FLAIR MR.
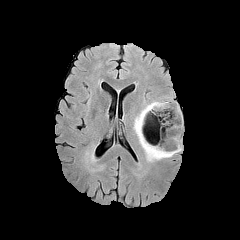
T1-weighted MRI.
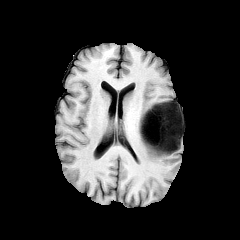
Post-contrast T1-weighted MR image.
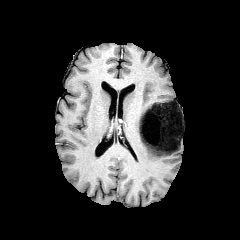
T2-weighted MRI.
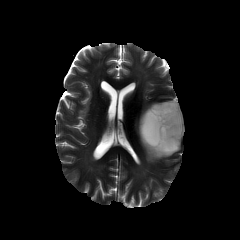
Image size 240x240
The edema is bounded by bbox=[133, 100, 183, 161]. The non-enhancing tumor core is bounded by bbox=[150, 102, 180, 151].